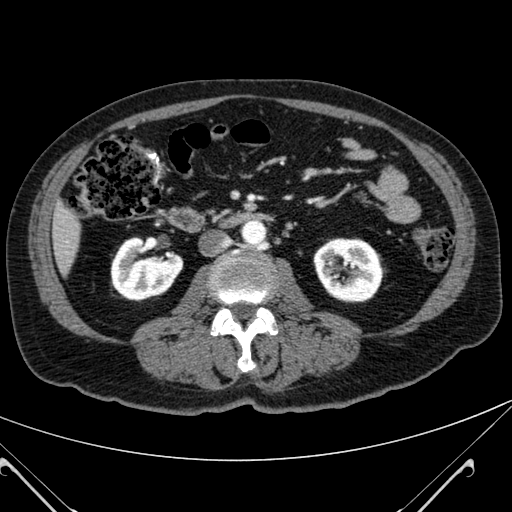 512x512 px. CT image.
2 kidney regions appear at (x1=111, y1=238, x2=181, y2=299), (x1=315, y1=239, x2=381, y2=300). The liver appears at (x1=52, y1=204, x2=79, y2=271).